CT slice. Abdomen. Slice 19/34. Image width 329 mm. 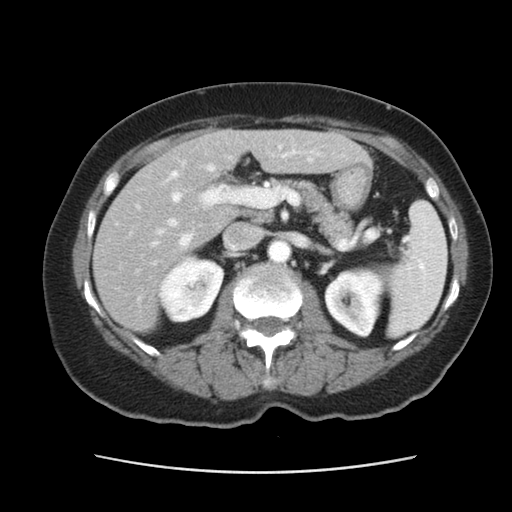 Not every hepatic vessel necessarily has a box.
Segmented structures:
- hepatic vessel: l=153, t=262, r=155, b=265; l=180, t=234, r=190, b=247; l=157, t=229, r=163, b=234; l=244, t=228, r=261, b=240; l=136, t=270, r=138, b=273; l=208, t=165, r=213, b=171; l=201, t=189, r=283, b=205; l=169, t=219, r=176, b=226; l=182, t=161, r=185, b=165; l=225, t=236, r=251, b=250; l=282, t=151, r=294, b=157; l=172, t=192, r=181, b=201; l=167, t=171, r=178, b=180; l=152, t=242, r=157, b=246